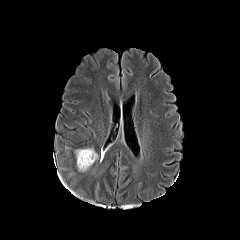
FLAIR MR.
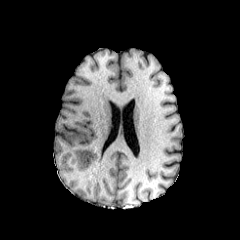
T1-weighted MRI of the same slice.
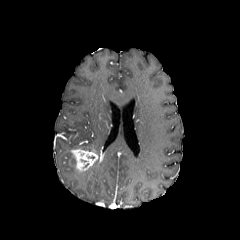
Post-contrast T1-weighted magnetic resonance.
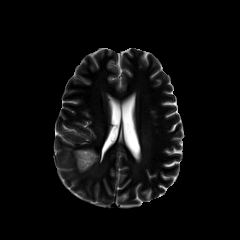
T2-weighted MR.
enhancing_tumor:
  - box=[71, 149, 98, 172]